T2-weighted magnetic resonance.
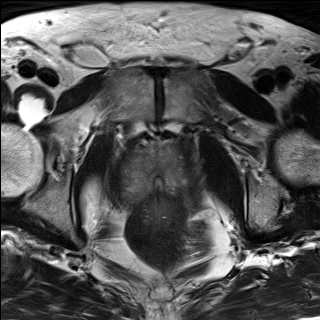
ADC MRI.
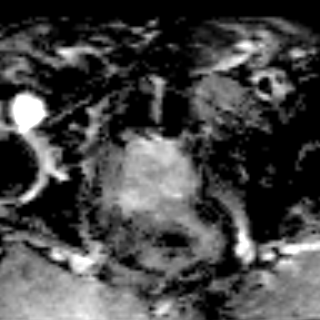
Prostate
{"prostate_transition_zone": ["<box>123,143,186,201</box>"]}